Computed tomography 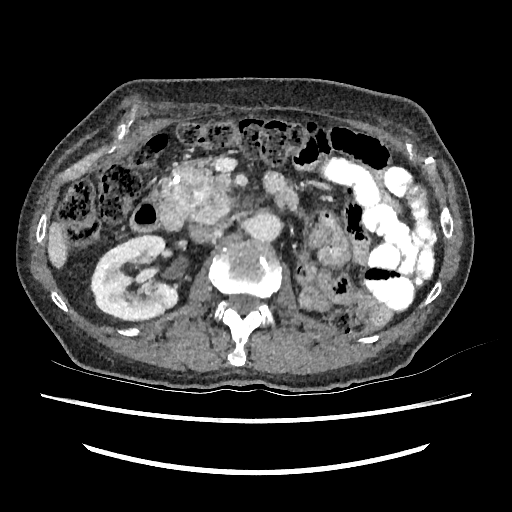
The liver appears at 48,222,66,267. The kidney is at 91,236,177,320.